FLAIR MR.
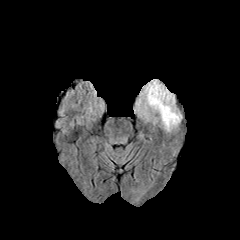
T1-weighted MR.
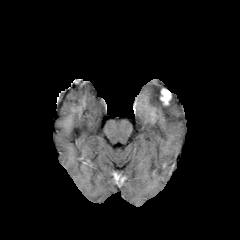
Post-contrast T1-weighted MRI.
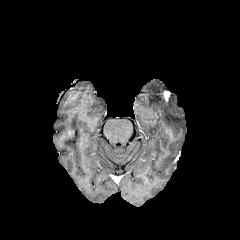
T2-weighted MR image.
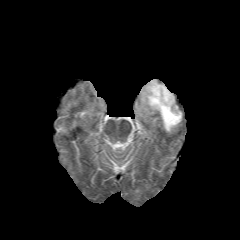
Head.
enhancing_tumor:
  - box=[162, 91, 170, 100]
edema:
  - box=[134, 79, 182, 131]